CT 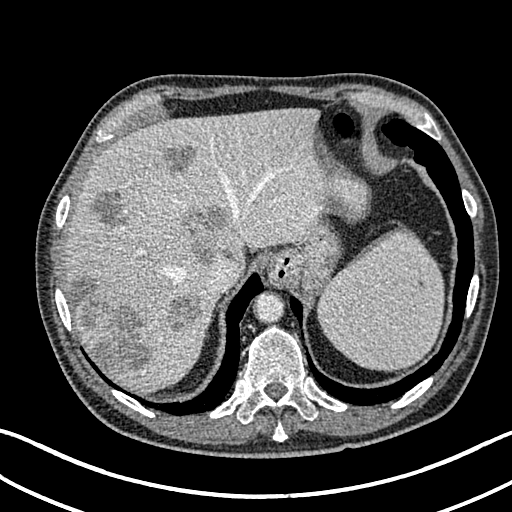
<segmentation>
  <hepatic_lesion>l=91, t=192, r=126, b=233; l=184, t=206, r=230, b=264; l=164, t=146, r=197, b=176; l=89, t=182, r=95, b=192; l=69, t=276, r=149, b=369; l=167, t=292, r=200, b=333</hepatic_lesion>
  <liver>l=62, t=109, r=366, b=388</liver>
</segmentation>